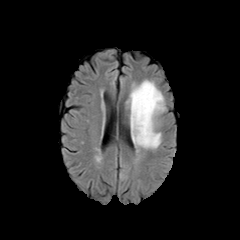
FLAIR MR.
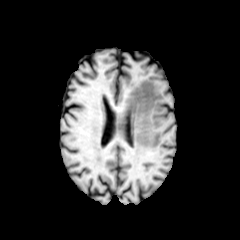
T1-weighted magnetic resonance.
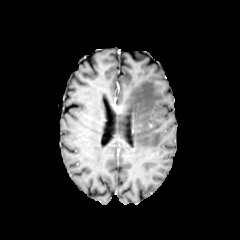
Post-contrast T1-weighted magnetic resonance of the same slice.
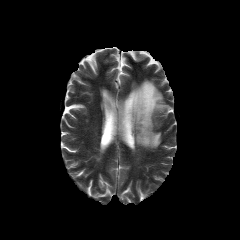
T2-weighted MRI.
Head | 240x240 px
Annotated regions:
• edema: bbox(127, 80, 165, 148)